CT scan slice; Slice 25/41; Abdomen; 512x512 px

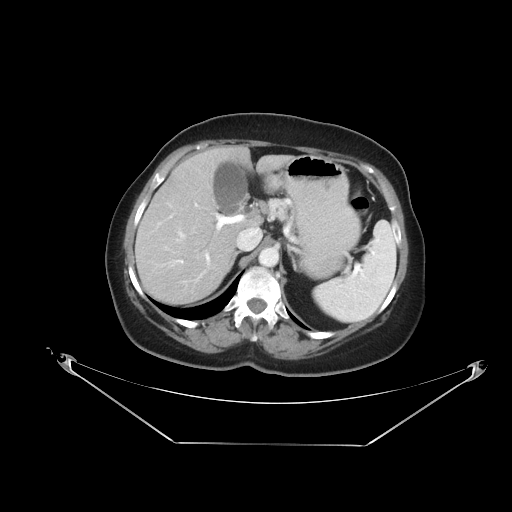 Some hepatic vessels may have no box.
Hepatic vessel at 197,255,198,257; 156,222,160,228; 236,223,259,249; 195,249,197,251; 193,229,194,232; 178,231,185,238; 192,272,204,282; 214,213,243,230; 156,259,183,265; 170,216,171,217; 205,251,209,265; 195,204,197,206; 181,280,189,282.